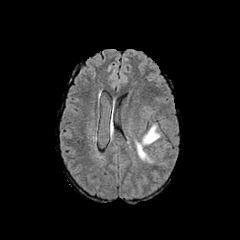
FLAIR MRI.
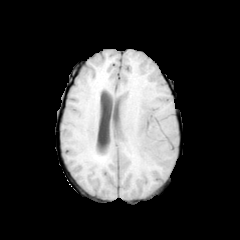
T1-weighted MRI.
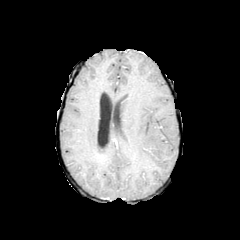
Post-contrast T1-weighted magnetic resonance.
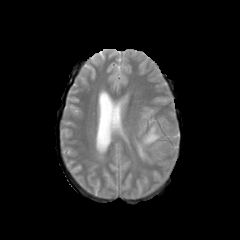
T2-weighted magnetic resonance of the same slice.
Image size 240x240; Brain
Edema: bounding box box(135, 123, 161, 162).